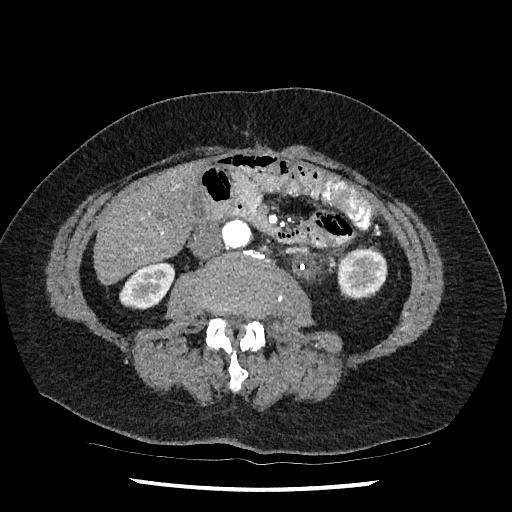
Computed tomography; Image size 512x512
Annotated regions:
• liver: bbox=[94, 161, 205, 284]
• kidney: bbox=[338, 250, 386, 297]; bbox=[120, 263, 174, 308]